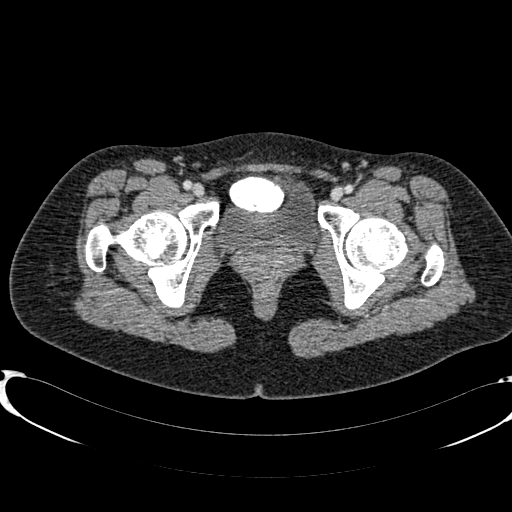

CT scan slice, Image size 512x512

Urinary bladder: bounding box 216, 181, 322, 255.